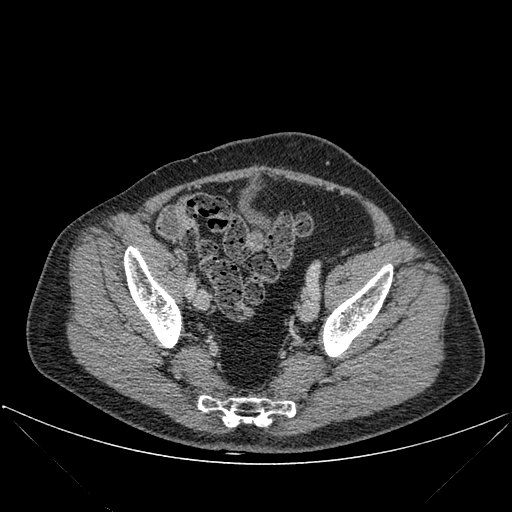

512x512 px, CT slice
Annotated regions:
- bone: 323,264,392,356; 124,246,181,347; 198,395,295,427